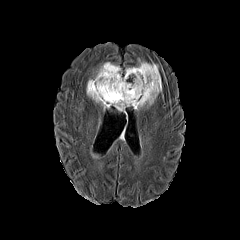
FLAIR MR image.
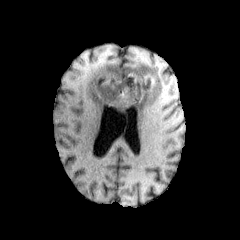
T1-weighted MRI.
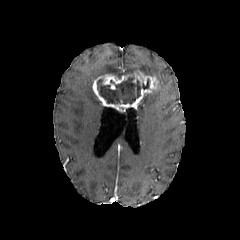
Post-contrast T1-weighted magnetic resonance.
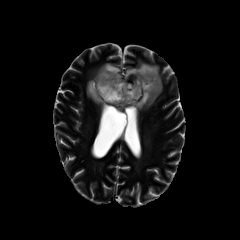
Same slice, T2-weighted MRI.
Head. 240x240.
* edema: 86,62,122,104; 125,59,162,114
* non-enhancing tumor core: 97,69,149,104
* enhancing tumor: 92,70,160,110